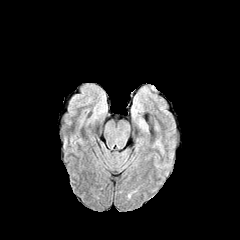
FLAIR magnetic resonance.
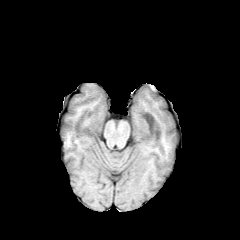
T1-weighted MR image of the same slice.
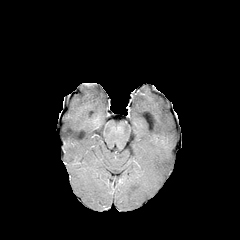
Post-contrast T1-weighted magnetic resonance.
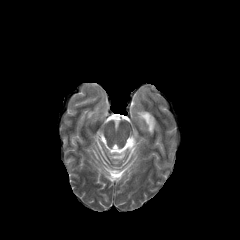
T2-weighted MR image.
Findings:
- edema: left=116, top=150, right=126, bottom=159